MRI | 35x55 px 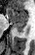 The anterior hippocampus lies within (left=7, top=8, right=27, bottom=22). The posterior hippocampus is bounded by (left=14, top=23, right=26, bottom=32).